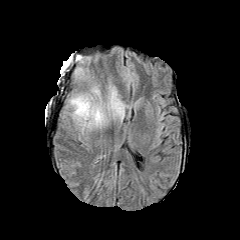
FLAIR MR image.
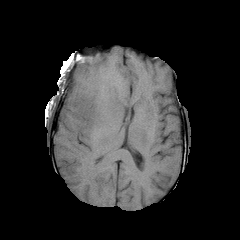
T1-weighted MR of the same slice.
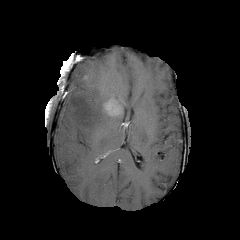
Post-contrast T1-weighted MRI.
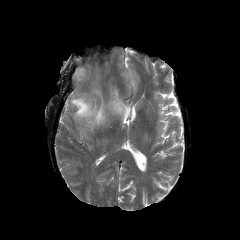
T2-weighted MRI.
Head
- enhancing tumor: (left=103, top=99, right=122, bottom=116)
- edema: (left=108, top=89, right=118, bottom=100), (left=69, top=86, right=107, bottom=130), (left=74, top=67, right=84, bottom=76)